Computed tomography; Liver; 512x512 px
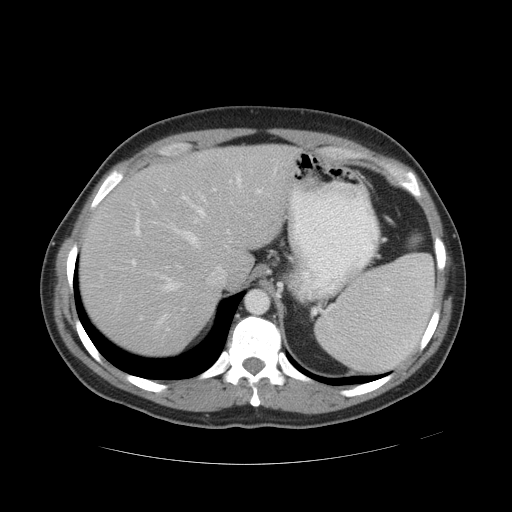

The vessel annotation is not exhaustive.
partial: true
hepatic_vessel:
  # 15 of 17 shown
  - 172 224 178 232
  - 158 315 166 323
  - 127 260 135 264
  - 140 317 142 319
  - 236 172 241 186
  - 201 195 205 201
  - 184 232 199 247
  - 256 189 261 192
  - 181 195 204 216
  - 162 275 181 290
  - 213 188 215 190
  - 226 230 229 233
  - 194 219 197 223
  - 229 180 231 182
  - 135 214 140 234